240x240 | Slice 128 of 155
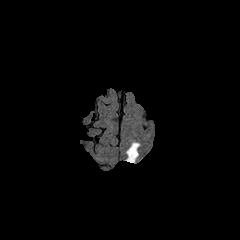
FLAIR magnetic resonance.
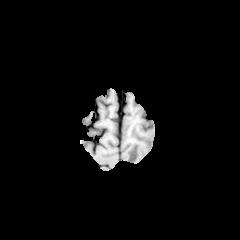
T1-weighted MRI of the same slice.
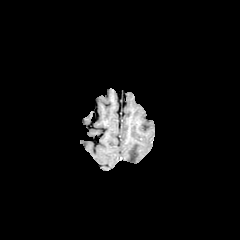
Same slice, post-contrast T1-weighted MR image.
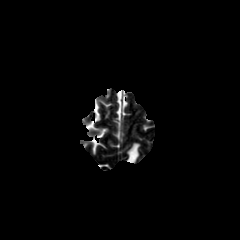
Same slice, T2-weighted magnetic resonance.
Edema = region(126, 142, 140, 162).